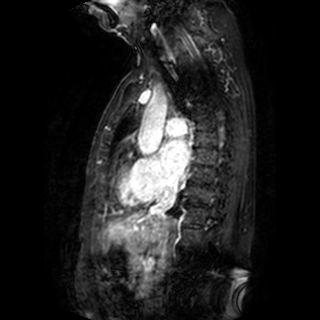

Heart. Magnetic resonance. The left atrium is at 160, 139, 189, 178.